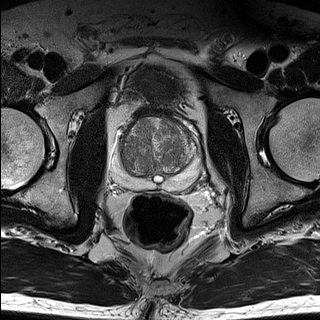
T2-weighted MRI.
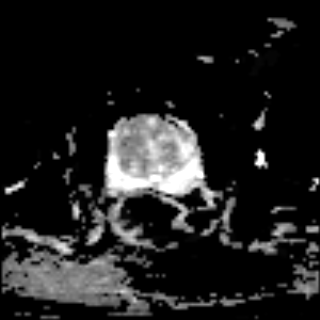
ADC magnetic resonance.
prostate_transition_zone:
  - [120, 120, 197, 176]
prostate_peripheral_zone:
  - [113, 140, 197, 188]